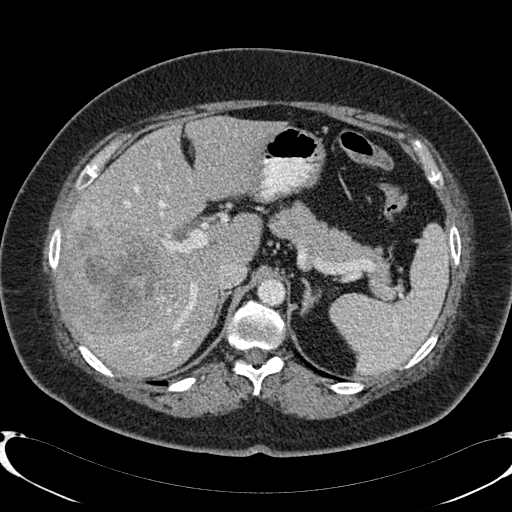

CT slice

{"focal_liver_lesion": ["<box>63,217,175,332</box>"], "liver": ["<box>61,117,287,376</box>"]}